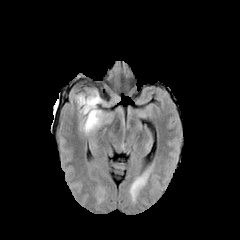
FLAIR MRI.
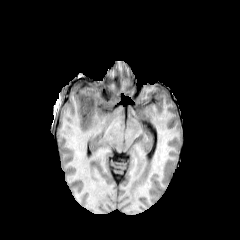
T1-weighted MR image.
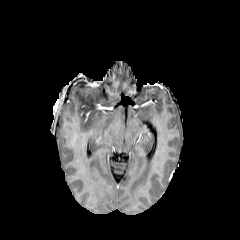
Post-contrast T1-weighted magnetic resonance.
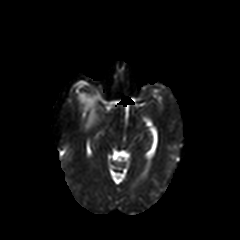
T2-weighted MR of the same slice.
edema:
  - 75,90,107,132